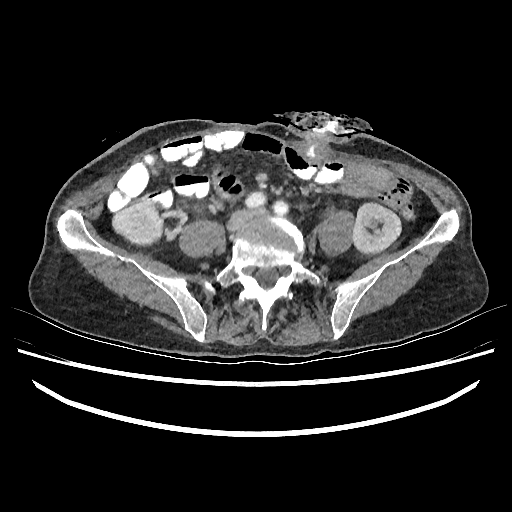

Computed tomography. Abdomen. kidney: 113:206:161:243, 353:203:400:252